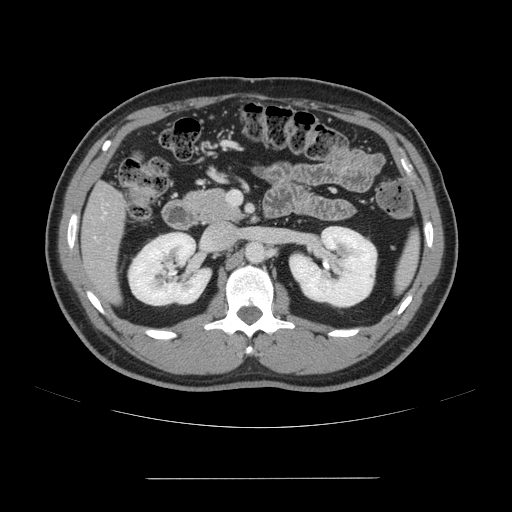 CT scan slice.
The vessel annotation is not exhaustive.
Hepatic vessel: [101, 216, 103, 218], [104, 212, 106, 214], [94, 237, 96, 239].